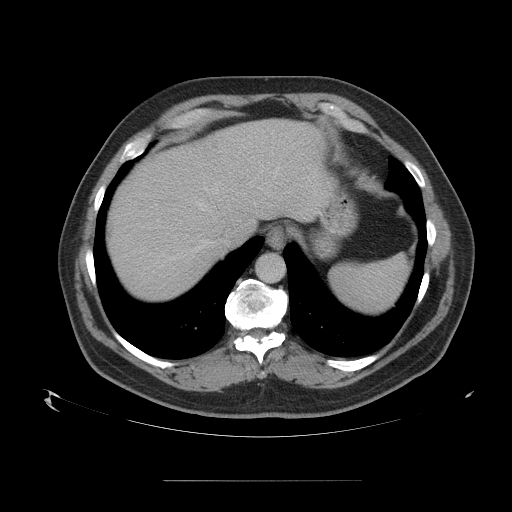 CT slice. Liver.
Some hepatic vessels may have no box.
<segmentation>
  <hepatic_vessel>x1=196, y1=247, x2=201, y2=249; x1=209, y1=245, x2=212, y2=245; x1=217, y1=211, x2=250, y2=242</hepatic_vessel>
</segmentation>